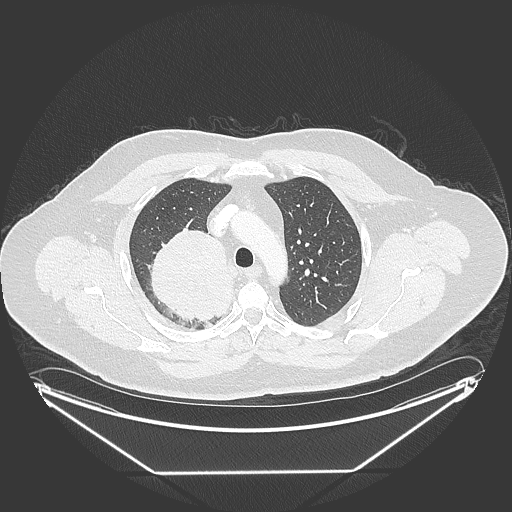 512x512 px, Chest, Computed tomography

The lung tumor appears at box=[145, 228, 235, 329].